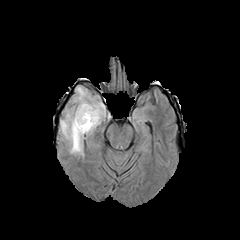
FLAIR MR image.
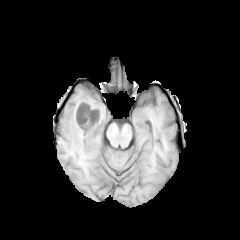
T1-weighted MR.
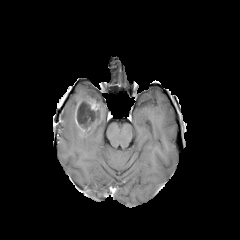
Post-contrast T1-weighted magnetic resonance.
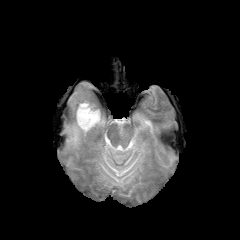
Same slice, T2-weighted MRI.
240x240 px, Brain
non-enhancing_tumor_core:
  - bbox=[75, 102, 101, 130]
enhancing_tumor:
  - bbox=[89, 103, 98, 110]
edema:
  - bbox=[60, 87, 110, 156]